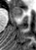

MRI slice. Hippocampus.
anterior hippocampus: x1=13 y1=5 x2=22 y2=17